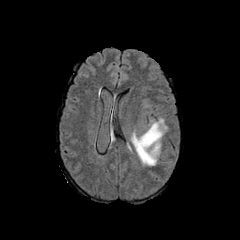
FLAIR MR image.
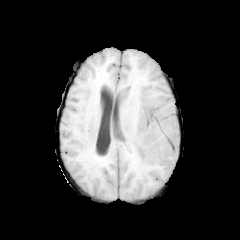
T1-weighted MR.
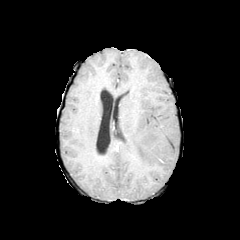
Post-contrast T1-weighted MRI.
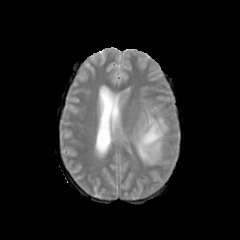
T2-weighted MR.
Brain
{
  "edema": [
    "<box>131,115,167,165</box>"
  ]
}